512x512 | Computed tomography | Abdomen 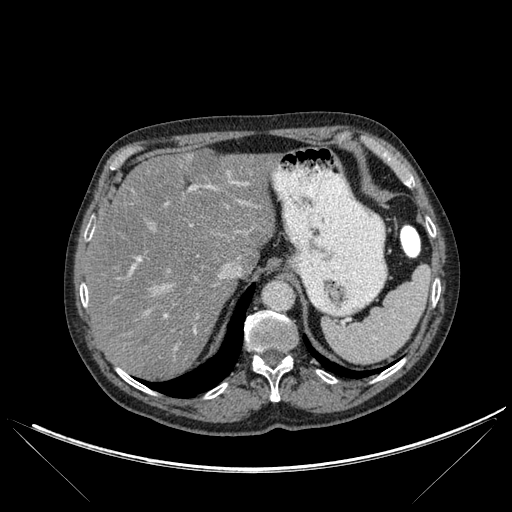
The liver lesion is located at (184,149,219,179). 10 bone regions are bounded by (204,383,227,398), (375,359,404,381), (116,369,153,394), (426,217,435,236), (432,279,440,304), (84,229,93,239), (80,284,88,306), (316,370,336,383), (401,171,414,186), (244,311,296,401). The liver lies within (87,151,275,380). 2 lung regions are bounded by (139,284,254,397), (303,336,384,378).